FLAIR MR image.
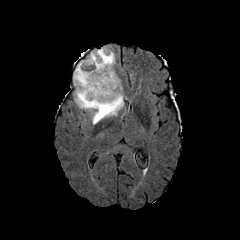
T1-weighted magnetic resonance.
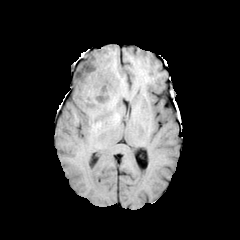
Post-contrast T1-weighted magnetic resonance.
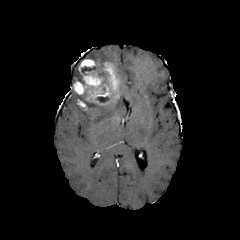
T2-weighted MR.
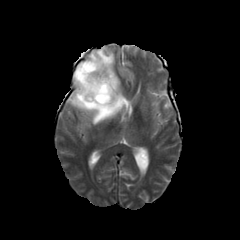
240x240
2 edema regions appear at {"x1": 71, "y1": 80, "x2": 126, "y2": 124}, {"x1": 87, "y1": 47, "x2": 114, "y2": 66}. 2 non-enhancing tumor core regions appear at {"x1": 97, "y1": 97, "x2": 109, "y2": 102}, {"x1": 74, "y1": 68, "x2": 81, "y2": 80}. 2 enhancing tumor regions appear at {"x1": 73, "y1": 58, "x2": 119, "y2": 104}, {"x1": 77, "y1": 99, "x2": 87, "y2": 109}.